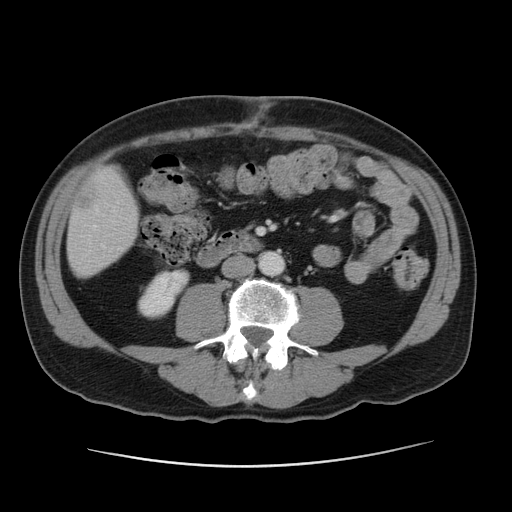

Image size 512x512. CT slice.
hepatic_lesion:
  - (left=76, top=188, right=97, bottom=209)
liver:
  - (left=66, top=170, right=139, bottom=276)
kidney:
  - (left=140, top=271, right=187, bottom=315)